Slice 91 of 155. Brain.
FLAIR magnetic resonance.
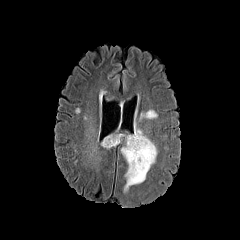
T1-weighted MR.
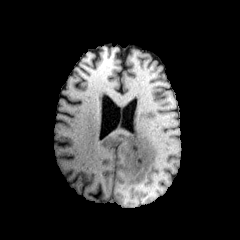
Post-contrast T1-weighted MR.
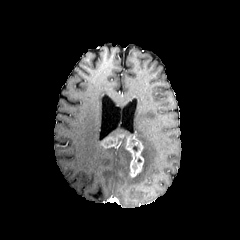
T2-weighted MRI.
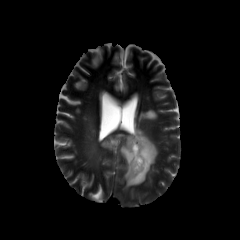
<segmentation>
  <enhancing_tumor>{"x1": 101, "y1": 134, "x2": 124, "y2": 148}, {"x1": 125, "y1": 134, "x2": 144, "y2": 178}</enhancing_tumor>
  <edema>{"x1": 124, "y1": 109, "x2": 158, "y2": 191}, {"x1": 120, "y1": 142, "x2": 129, "y2": 161}</edema>
</segmentation>